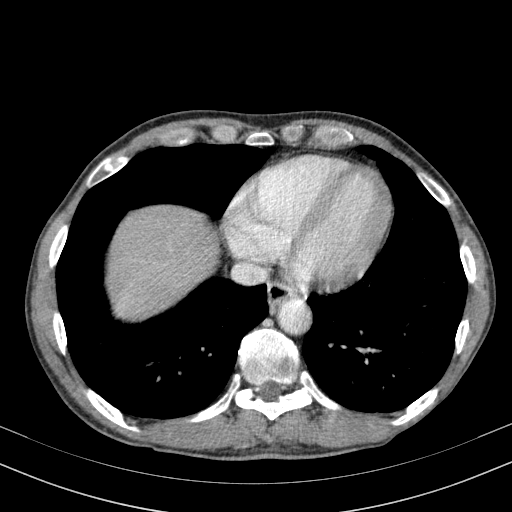

512x512 px; CT slice; Liver
Liver = [106, 205, 220, 319].